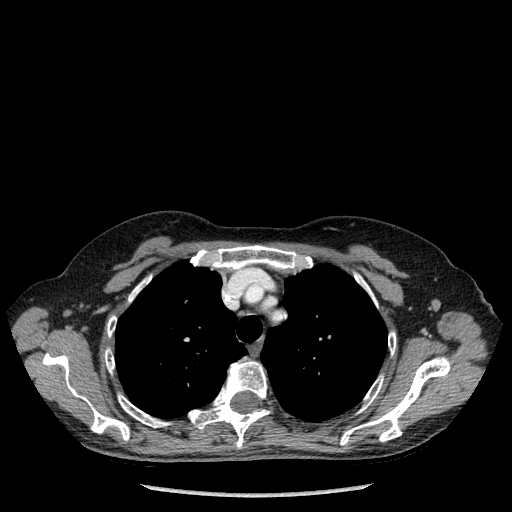
Chest | CT scan slice | 512x512 px
<segmentation>
  <bone>[357, 375, 383, 413], [388, 331, 396, 355], [190, 245, 312, 270], [104, 348, 114, 374], [128, 275, 151, 302], [107, 315, 116, 336], [42, 353, 129, 440], [118, 394, 171, 427], [189, 361, 271, 448], [340, 357, 450, 445], [354, 272, 377, 307]</bone>
  <lung>[115, 261, 262, 418], [260, 264, 387, 421]</lung>
</segmentation>